Slice index 16. 39x52. Medial temporal lobe. MR image.

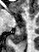
{"posterior_hippocampus": ["bbox(23, 22, 25, 23)", "bbox(10, 27, 24, 44)"]}